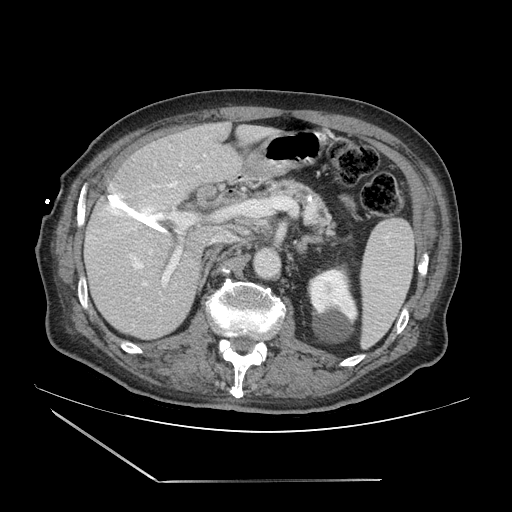 CT scan slice
Pancreas = x1=272, y1=180, x2=336, y2=236.